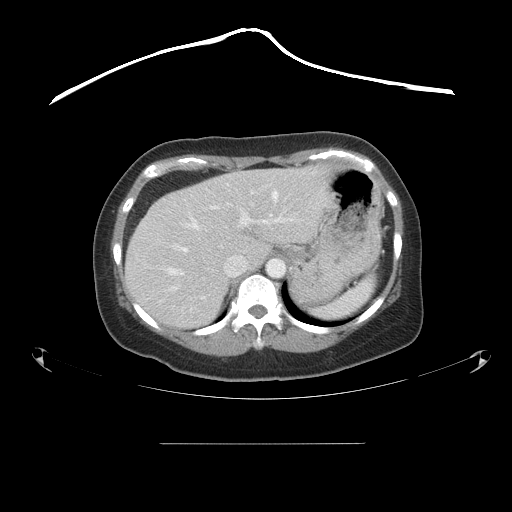

Abdomen. 512x512. CT slice.

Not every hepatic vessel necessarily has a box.
Top 15 of 16 hepatic vessel regions = [x1=220, y1=246, x2=222, y2=247], [x1=224, y1=255, x2=247, y2=275], [x1=210, y1=206, x2=218, y2=209], [x1=167, y1=268, x2=182, y2=275], [x1=201, y1=297, x2=205, y2=299], [x1=272, y1=191, x2=277, y2=201], [x1=227, y1=203, x2=231, y2=205], [x1=173, y1=244, x2=187, y2=252], [x1=249, y1=202, x2=253, y2=205], [x1=190, y1=308, x2=192, y2=310], [x1=239, y1=210, x2=293, y2=226], [x1=170, y1=286, x2=178, y2=290], [x1=184, y1=216, x2=198, y2=228], [x1=264, y1=185, x2=270, y2=187], [x1=251, y1=190, x2=253, y2=193].